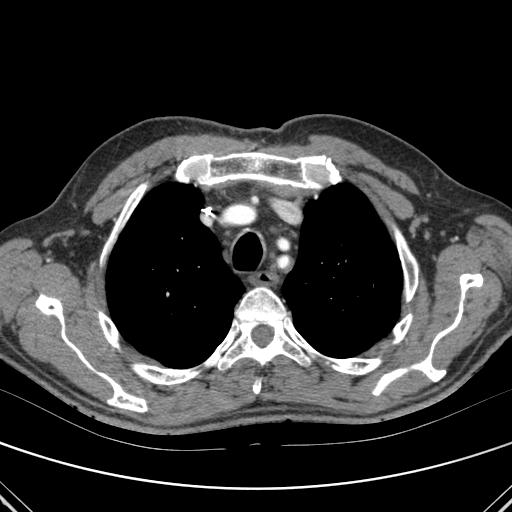 512x512; Chest; CT scan slice

Bone = (x1=100, y1=182, x2=146, y2=264), (x1=394, y1=227, x2=418, y2=301), (x1=98, y1=311, x2=119, y2=348), (x1=413, y1=273, x2=483, y2=381), (x1=175, y1=152, x2=341, y2=188), (x1=393, y1=313, x2=412, y2=343), (x1=204, y1=287, x2=381, y2=374), (x1=132, y1=364, x2=199, y2=384), (x1=253, y1=379, x2=260, y2=393), (x1=35, y1=294, x2=147, y2=412), (x1=372, y1=369, x2=408, y2=395).
Lung = (x1=282, y1=183, x2=402, y2=358), (x1=106, y1=182, x2=244, y2=368).